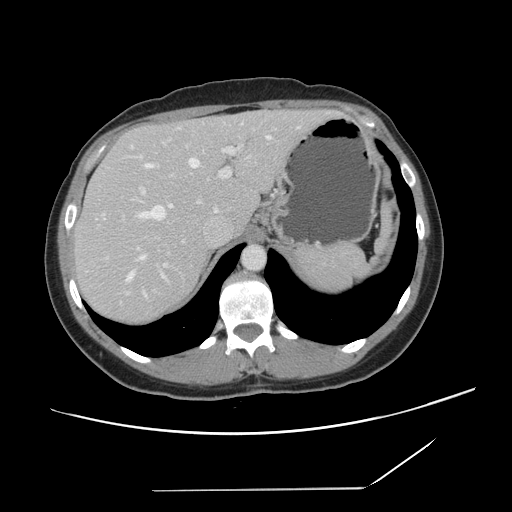 Computed tomography. Image size 512x512. Abdomen.
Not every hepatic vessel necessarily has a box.
The top 15 hepatic vessel regions (of 22) appear at l=138, t=205, r=164, b=219; l=127, t=272, r=133, b=280; l=222, t=147, r=235, b=152; l=169, t=204, r=171, b=207; l=140, t=187, r=145, b=193; l=143, t=291, r=146, b=297; l=139, t=255, r=145, b=259; l=219, t=168, r=230, b=177; l=238, t=146, r=241, b=148; l=163, t=263, r=166, b=266; l=102, t=213, r=105, b=219; l=266, t=135, r=270, b=139; l=189, t=158, r=198, b=167; l=161, t=273, r=166, b=280; l=144, t=163, r=152, b=167.